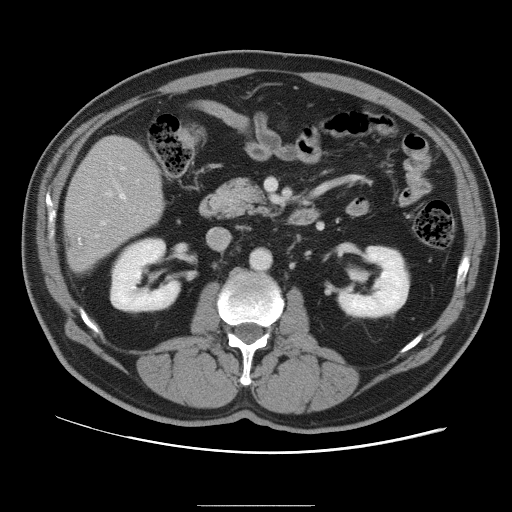

Computed tomography. 512x512 px. Liver. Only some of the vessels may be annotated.
hepatic vessel: left=109, top=162, right=110, bottom=165; left=121, top=167, right=124, bottom=169; left=96, top=235, right=98, bottom=236; left=136, top=180, right=138, bottom=182; left=101, top=220, right=107, bottom=224; left=115, top=184, right=125, bottom=199; left=107, top=191, right=112, bottom=195 | liver tumor: left=69, top=237, right=85, bottom=258